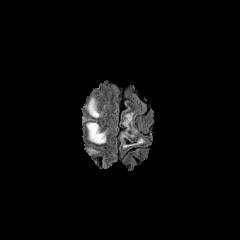
FLAIR magnetic resonance.
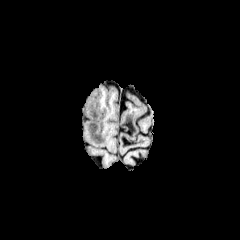
T1-weighted MR image of the same slice.
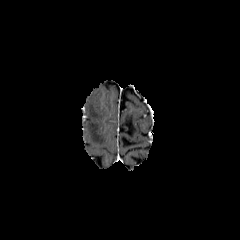
Post-contrast T1-weighted MR image.
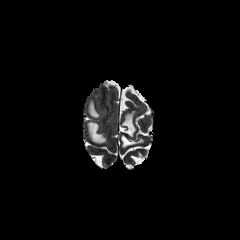
T2-weighted MR of the same slice.
Brain.
2 edema regions appear at bbox(87, 123, 106, 143); bbox(86, 98, 99, 117).